CT scan slice | Image size 512x512 | Slice 37/58 | Image width 420 mm

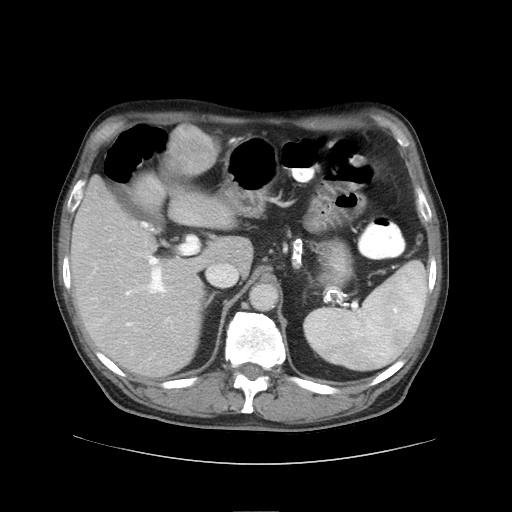

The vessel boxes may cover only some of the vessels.
Liver tumor at bbox(173, 128, 212, 172).
Hepatic vessel at bbox(145, 253, 155, 266); bbox(185, 213, 191, 215); bbox(125, 268, 165, 295); bbox(128, 322, 137, 326); bbox(139, 254, 140, 255); bbox(166, 318, 170, 320).